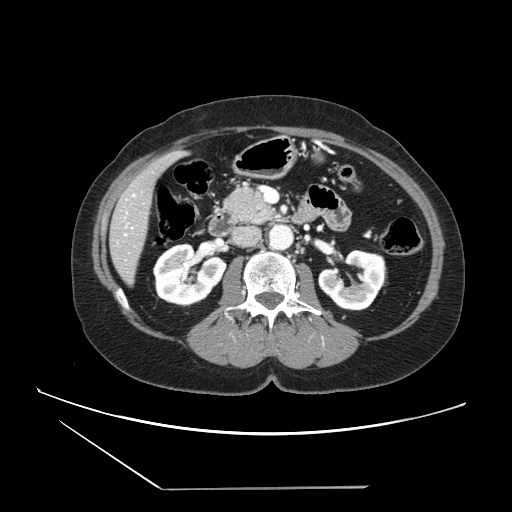 CT slice.
Pancreas at bbox(224, 188, 275, 224).